Abdomen; Field of view 370 mm wide, 0.70 mm slice spacing; CT scan slice
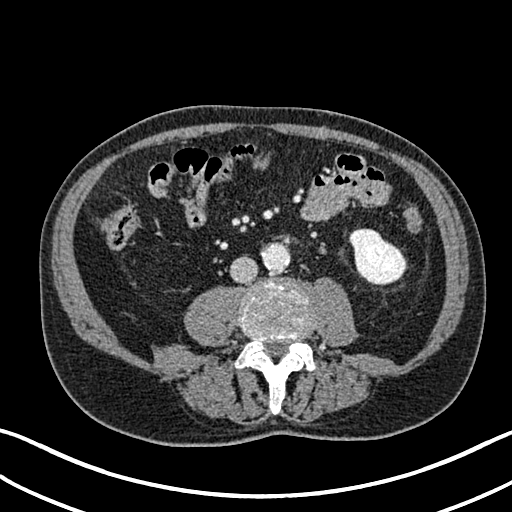 The kidney is located at [350, 229, 405, 283].